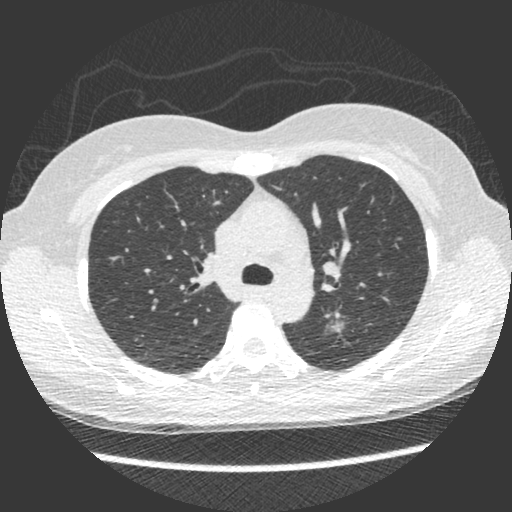
512x512 px, CT slice, Lung

Segmented structures:
• lung tumor: 324:320:345:335